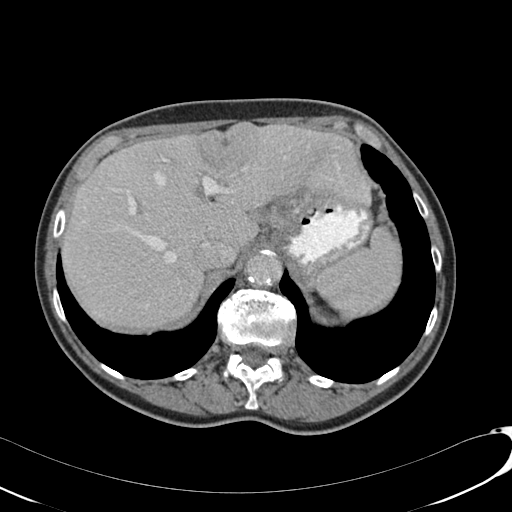 Computed tomography. 512x512 px. Abdomen.
The liver is at left=63, top=124, right=370, bottom=329. The liver lesion is at left=199, top=124, right=259, bottom=171.